Slice index 16
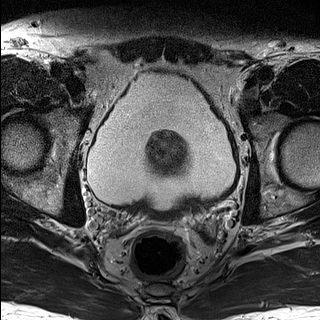
T2-weighted MR.
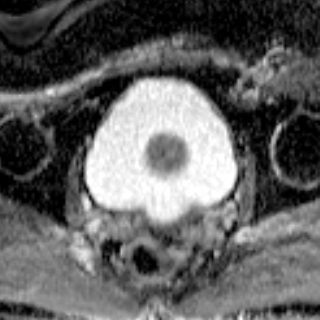
Same slice, ADC magnetic resonance.
<segmentation>
  <prostate_transition_zone><bbox>148, 135, 194, 179</bbox></prostate_transition_zone>
</segmentation>